FLAIR MR.
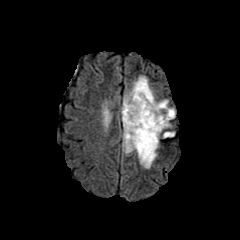
T1-weighted MR.
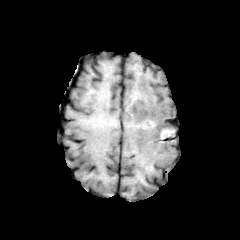
Post-contrast T1-weighted MR image.
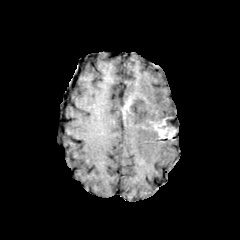
T2-weighted magnetic resonance.
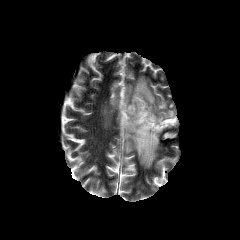
• edema: l=122, t=120, r=165, b=167; l=123, t=75, r=175, b=134
• non-enhancing tumor core: l=121, t=95, r=156, b=131
• enhancing tumor: l=162, t=130, r=171, b=137; l=122, t=98, r=132, b=116; l=156, t=119, r=167, b=135